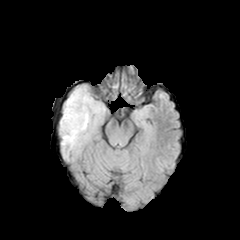
FLAIR MR image.
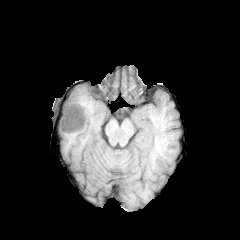
T1-weighted MR of the same slice.
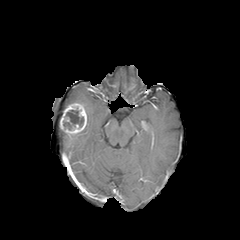
Post-contrast T1-weighted MRI.
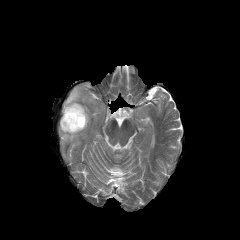
T2-weighted MRI of the same slice.
Brain; Image size 240x240
Enhancing tumor — <bbox>60, 102, 86, 135</bbox>.
Edema — <bbox>60, 85, 105, 158</bbox>.
Non-enhancing tumor core — <bbox>66, 110, 83, 126</bbox>.